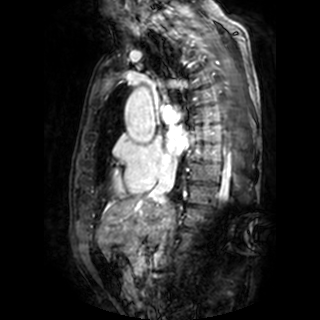

MRI slice. 320x320.
Annotated regions:
* left atrium: 165:129:188:155